FLAIR MRI.
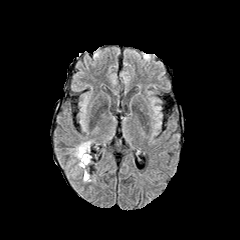
T1-weighted MRI.
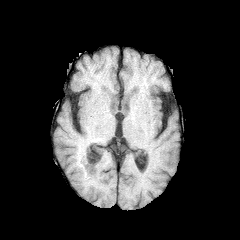
Post-contrast T1-weighted MRI.
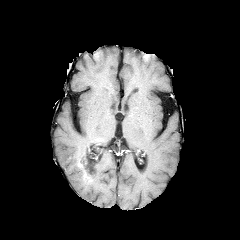
T2-weighted MR.
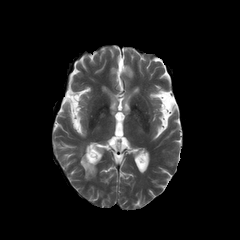
Image size 240x240 | Head
Edema: rect(74, 141, 91, 168).